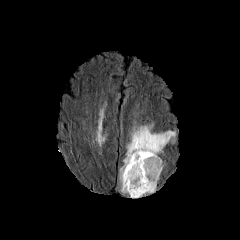
FLAIR MR image.
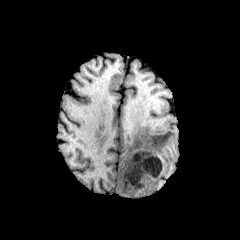
Same slice, T1-weighted MR image.
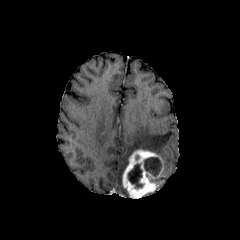
Post-contrast T1-weighted MRI.
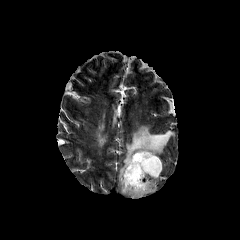
T2-weighted MR image.
{
  "enhancing_tumor": [
    "[122, 149, 160, 198]"
  ],
  "edema": [
    "[119, 123, 175, 194]"
  ],
  "non-enhancing_tumor_core": [
    "[144, 157, 162, 185]",
    "[127, 163, 144, 189]"
  ]
}